Slice 78 of 155, Head, 240x240
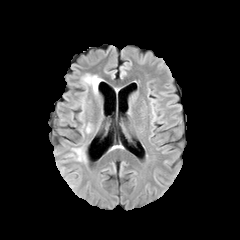
FLAIR MR.
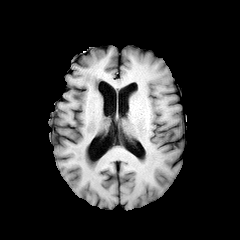
T1-weighted magnetic resonance.
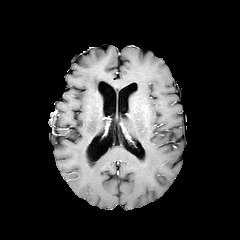
Same slice, post-contrast T1-weighted MR.
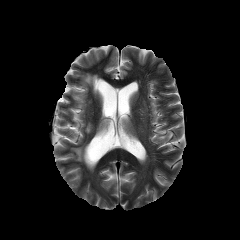
T2-weighted MR image.
Edema at [85,123,91,133], [80,73,102,114], [72,146,86,163].